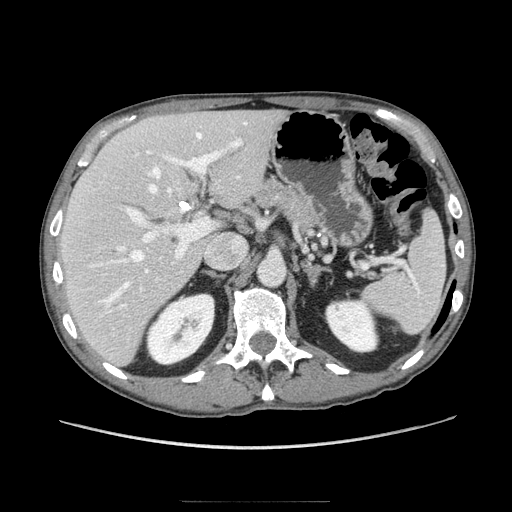
512x512 px | CT image

<segmentation>
  <pancreas>bbox=[254, 179, 320, 228]</pancreas>
</segmentation>